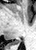
Hippocampus. Magnetic resonance. 36x50.

<segmentation>
  <posterior_hippocampus>14 40 21 43</posterior_hippocampus>
</segmentation>